Liver | CT scan slice | Slice 6/43
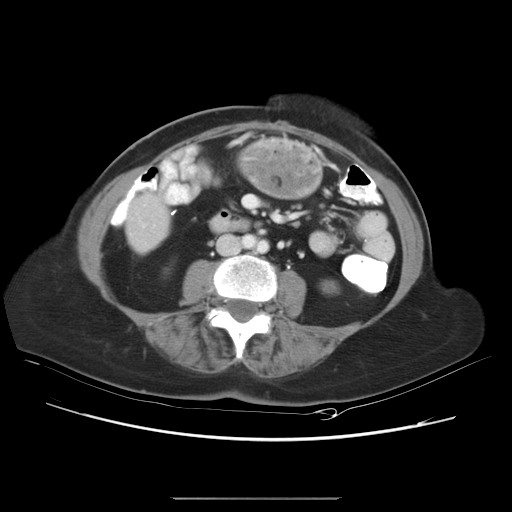
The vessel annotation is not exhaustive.
hepatic vessel: <bbox>139, 218, 145, 227</bbox>, <bbox>144, 199, 146, 205</bbox>